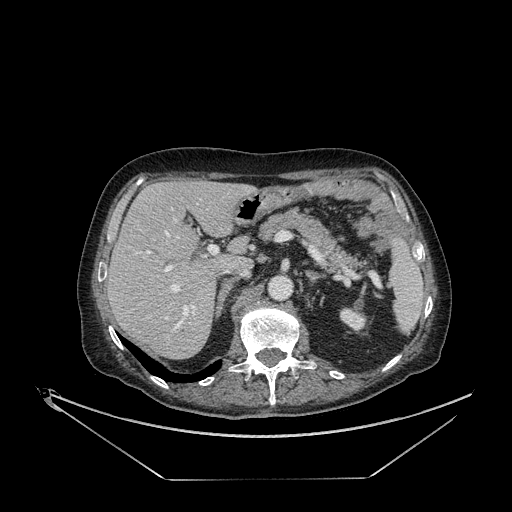 CT slice; Image size 512x512

Kidney — box=[340, 308, 365, 330].
Liver — box=[108, 181, 253, 359].